FLAIR magnetic resonance.
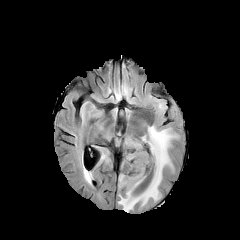
T1-weighted MR image.
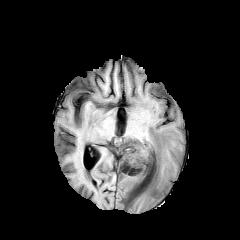
Post-contrast T1-weighted MR image.
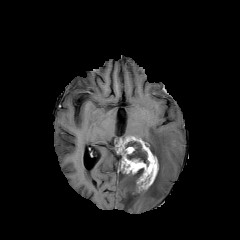
T2-weighted magnetic resonance.
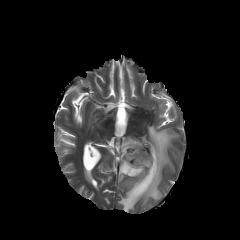
Brain
<segmentation>
  <non-enhancing_tumor_core>(left=118, top=136, right=157, bottom=163), (left=128, top=168, right=145, bottom=187)</non-enhancing_tumor_core>
  <edema>(left=118, top=125, right=175, bottom=212), (left=84, top=172, right=92, bottom=181), (left=132, top=143, right=147, bottom=157)</edema>
  <enhancing_tumor>(left=116, top=138, right=132, bottom=149), (left=122, top=152, right=158, bottom=189)</enhancing_tumor>
</segmentation>